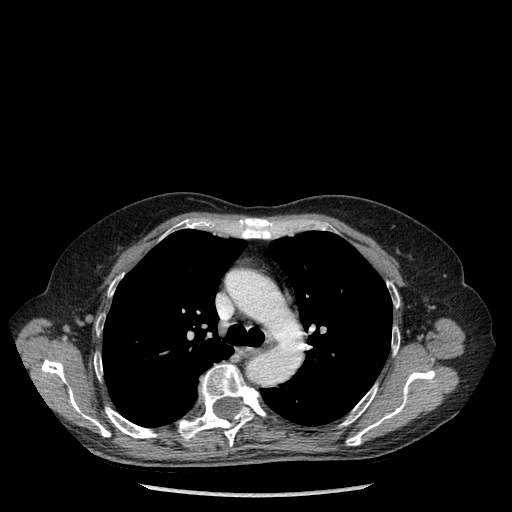
Thorax; CT image
13 bone regions are bounded by (left=340, top=384, right=377, bottom=426), (left=161, top=219, right=196, bottom=239), (left=321, top=223, right=331, bottom=230), (left=108, top=279, right=116, bottom=296), (left=392, top=326, right=399, bottom=355), (left=96, top=317, right=102, bottom=334), (left=346, top=370, right=435, bottom=445), (left=105, top=407, right=158, bottom=438), (left=41, top=359, right=110, bottom=436), (left=233, top=218, right=281, bottom=238), (left=164, top=364, right=266, bottom=446), (left=387, top=281, right=399, bottom=307), (left=94, top=355, right=102, bottom=379). 2 lung regions are located at (left=261, top=231, right=392, bottom=425), (left=102, top=229, right=264, bottom=427).